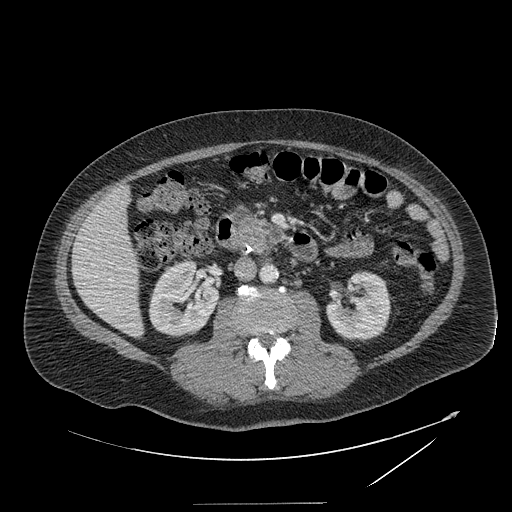

Computed tomography
pancreatic_tumor:
  - bbox=[238, 219, 268, 248]
pancreas:
  - bbox=[234, 207, 259, 247]
  - bbox=[253, 220, 284, 252]